FLAIR MRI.
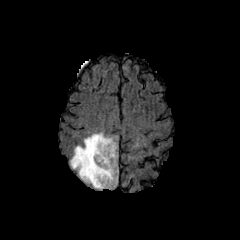
T1-weighted MR.
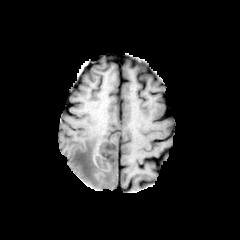
Post-contrast T1-weighted MR image.
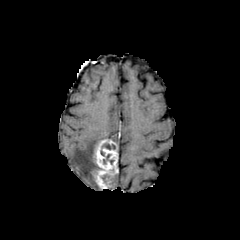
T2-weighted magnetic resonance.
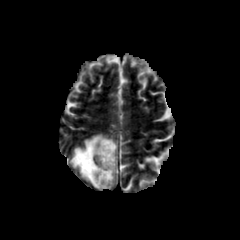
Brain
Edema: bounding box (70, 132, 113, 188).
Enhancing tumor: bounding box (92, 138, 118, 189).